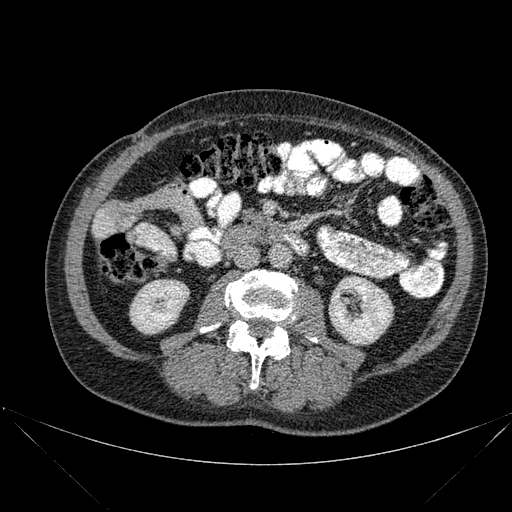

Abdomen; Computed tomography
Bone — (225, 270, 297, 388), (200, 324, 219, 332).
Kidney — (130, 280, 188, 333), (329, 276, 392, 344).